FLAIR MR.
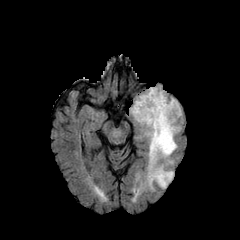
T1-weighted MRI.
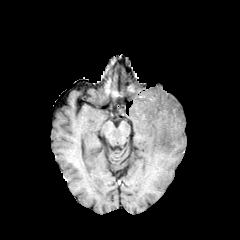
Post-contrast T1-weighted magnetic resonance.
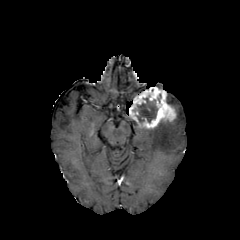
T2-weighted MR image.
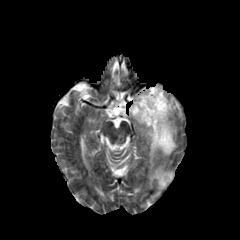
Head, 240x240
Findings:
• edema: x1=147 y1=119 x2=178 y2=169, x1=148 y1=166 x2=173 y2=187, x1=169 y1=97 x2=181 y2=117
• non-enhancing tumor core: x1=137 y1=98 x2=156 y2=122
• enhancing tumor: x1=129 y1=87 x2=176 y2=129